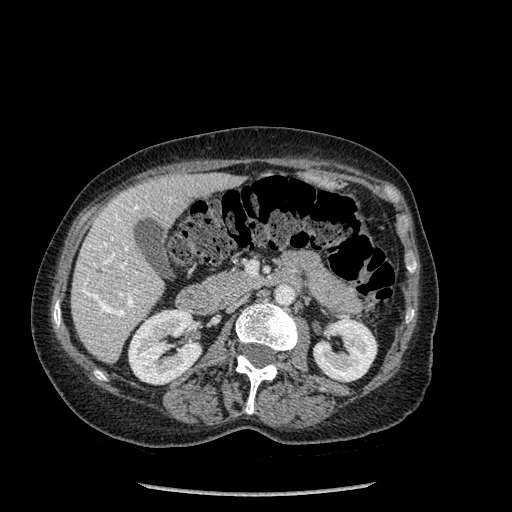

512x512 | CT image

{"bone": ["236,355,278,413", "406,310,413,322", "94,370,106,380", "236,301,297,351", "407,262,416,272", "53,300,60,327"], "liver": ["71,173,241,362"], "kidney": ["314,318,376,381", "129,310,200,383"]}